Brain, Image size 240x240
FLAIR magnetic resonance.
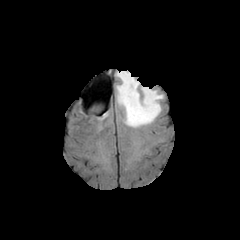
T1-weighted MR.
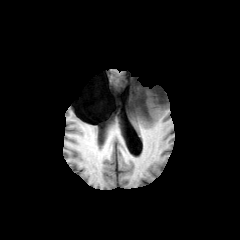
Post-contrast T1-weighted MRI.
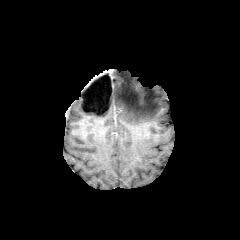
T2-weighted MR image.
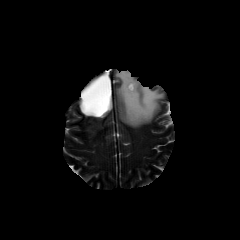
The edema is at region(116, 72, 162, 127).